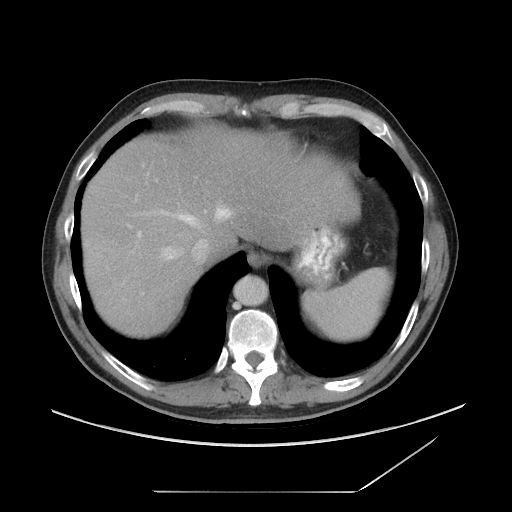
CT slice. 512x512 px.
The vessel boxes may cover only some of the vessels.
Hepatic vessel = 160, 211, 168, 213; 175, 213, 199, 225; 174, 252, 176, 256; 217, 207, 228, 218.